Image size 512x512 | Abdomen | CT slice 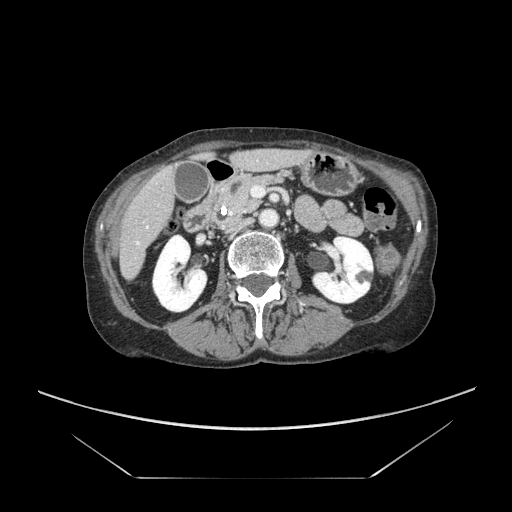

Findings:
* pancreas: 211,173,285,229